Computed tomography. Slice 10/73. Field of view 376 mm wide, 2.50 mm slice spacing. 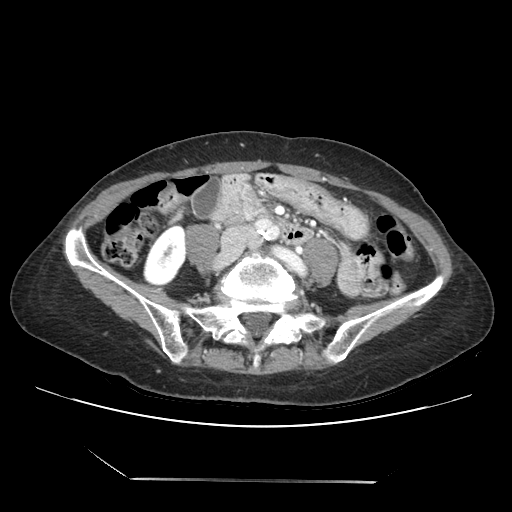 pancreas: {"x1": 214, "y1": 174, "x2": 272, "y2": 225}